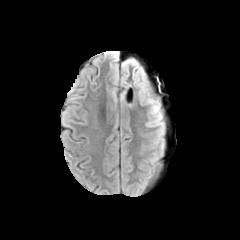
FLAIR MR.
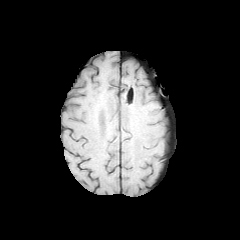
T1-weighted MR image.
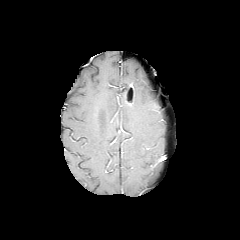
Same slice, post-contrast T1-weighted MR image.
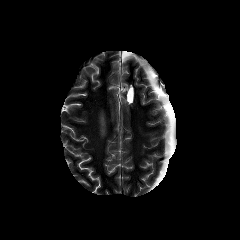
T2-weighted magnetic resonance.
Head
Edema at box=[142, 72, 151, 93]; box=[144, 95, 164, 141].